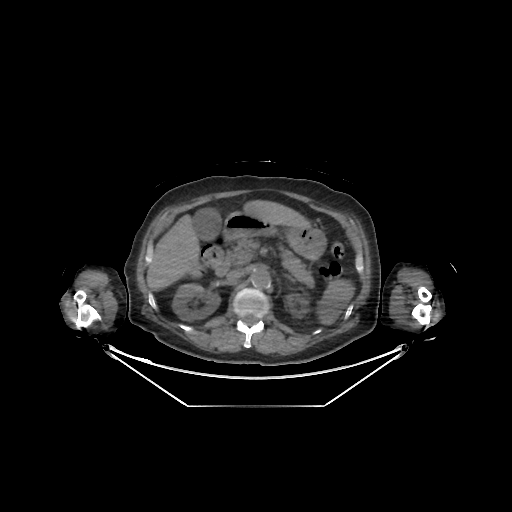
CT slice, 512x512 px, Abdomen
2 liver regions are located at rect(245, 201, 309, 229); rect(147, 216, 198, 289). 2 kidney regions appear at rect(172, 283, 220, 321); rect(286, 293, 308, 317). 3 bone regions are bounded by rect(74, 290, 100, 328); rect(412, 287, 431, 324); rect(234, 289, 268, 347).